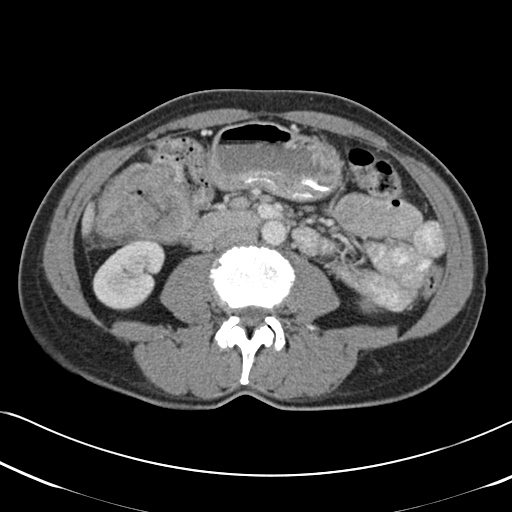 CT slice. 512x512 px.
Colon tumor — l=96, t=163, r=193, b=243.